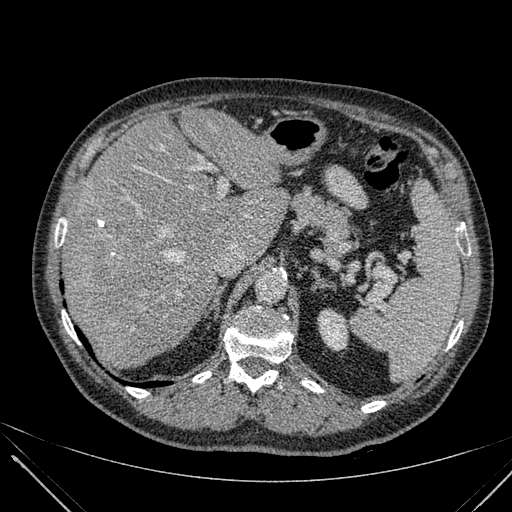 512x512 | CT slice | Liver
Kidney at [x1=319, y1=310, x2=346, y2=349].
Liver at [x1=63, y1=109, x2=288, y2=367].
Hepatic lesion at [x1=98, y1=247, x2=105, y2=258], [x1=96, y1=263, x2=108, y2=283].